Image size 240x240
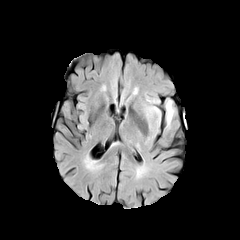
FLAIR MR image.
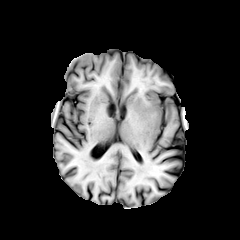
T1-weighted magnetic resonance of the same slice.
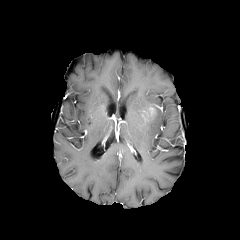
Post-contrast T1-weighted magnetic resonance.
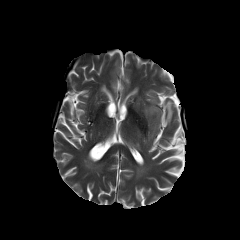
T2-weighted MRI.
The edema lies within rect(166, 100, 173, 124).